CT scan slice. 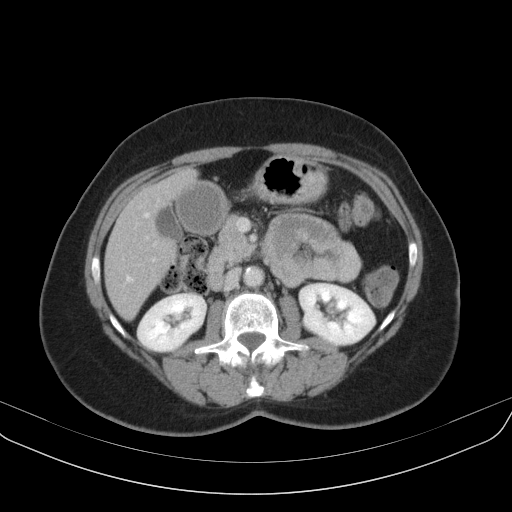

pancreas:
  - 205:214:255:278